512x512 px | Computed tomography
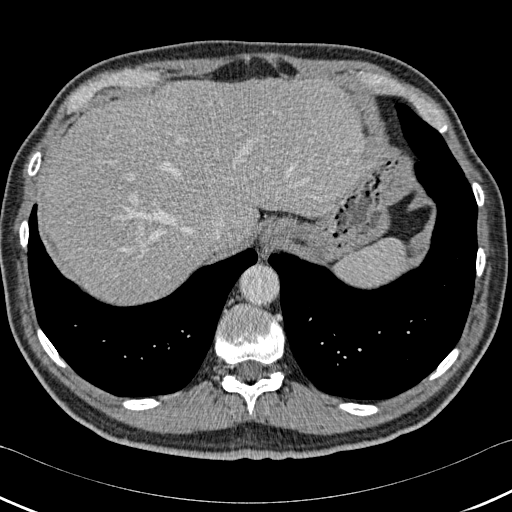 11 bone regions are bounded by x1=435 y1=119 x2=446 y2=132, x1=222 y1=372 x2=283 y2=414, x1=38 y1=329 x2=65 y2=367, x1=28 y1=152 x2=40 y2=175, x1=429 y1=349 x2=458 y2=379, x1=19 y1=221 x2=28 y2=247, x1=215 y1=306 x2=283 y2=364, x1=472 y1=183 x2=483 y2=205, x1=123 y1=399 x2=159 y2=410, x1=476 y1=248 x2=485 y2=276, x1=339 y1=403 x2=377 y2=415. The liver is located at x1=38 y1=77 x2=365 y2=304. 2 lung regions appear at x1=268 y1=97 x2=477 y2=403, x1=27 y1=204 x2=257 y2=397.